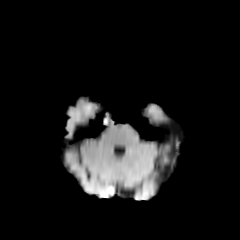
FLAIR magnetic resonance.
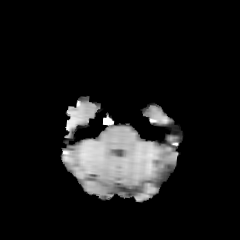
T1-weighted MR image of the same slice.
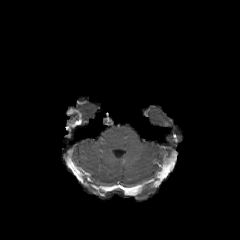
Post-contrast T1-weighted MR of the same slice.
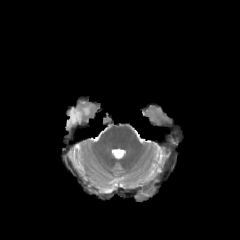
T2-weighted magnetic resonance.
240x240
The enhancing tumor is located at [65,108,82,129].